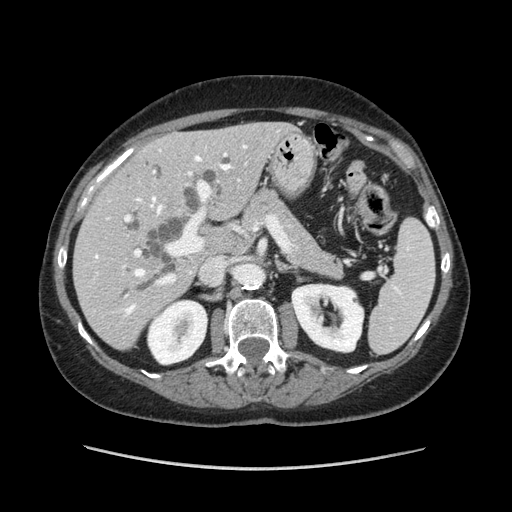

512x512 px, Computed tomography

{
  "pancreas": [
    "box(240, 185, 345, 282)"
  ]
}